Computed tomography, Slice 139/181 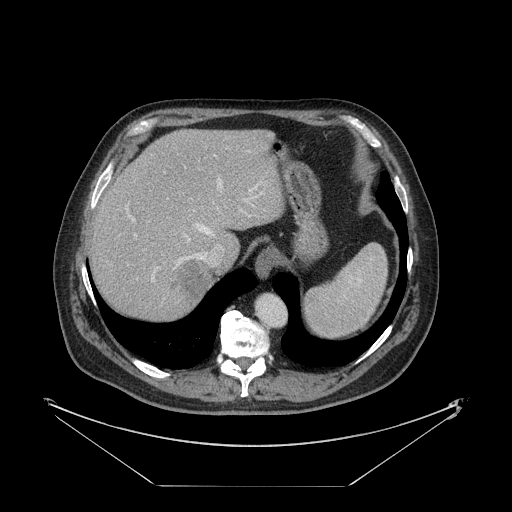 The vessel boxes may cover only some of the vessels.
hepatic_vessel:
  - (217, 177, 220, 186)
  - (253, 183, 262, 188)
  - (126, 208, 134, 221)
  - (134, 234, 135, 235)
  - (185, 235, 189, 240)
  - (201, 256, 204, 258)
  - (151, 266, 157, 280)
  - (248, 189, 252, 190)
liver_tumor:
  - (170, 262, 211, 303)